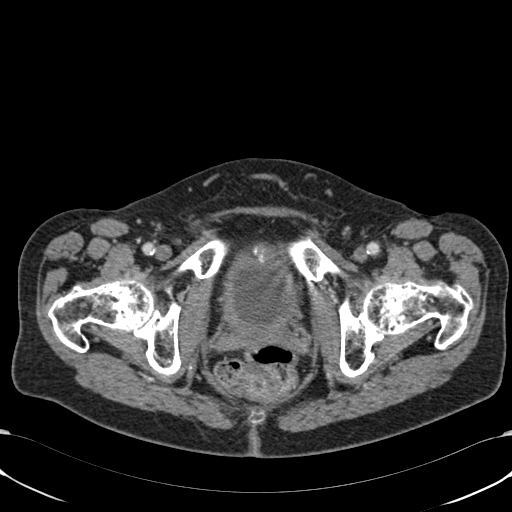
Pelvis, 512x512, Computed tomography
The urinary bladder is at x1=231, y1=256, x2=291, y2=326.